FLAIR MR.
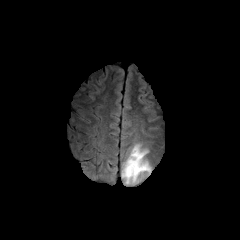
T1-weighted MR.
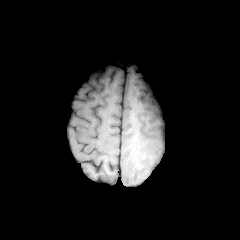
Post-contrast T1-weighted MRI.
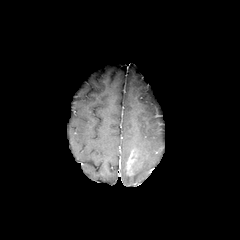
T2-weighted MRI.
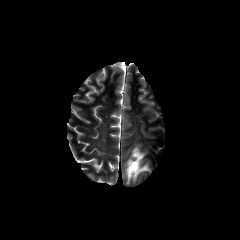
Enhancing tumor — (126,150,139,176).
Edema — (121,143,150,184).